Slice index 60. Head.
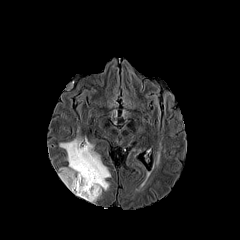
FLAIR MR.
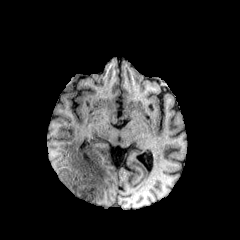
T1-weighted magnetic resonance.
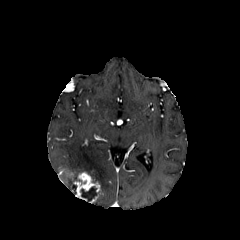
Post-contrast T1-weighted MR.
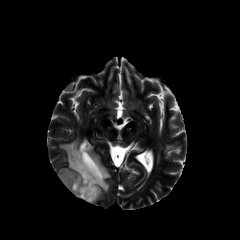
T2-weighted MR image.
Enhancing tumor — (x1=60, y1=168, x2=74, y2=178), (x1=73, y1=170, x2=101, y2=197).
Edema — (x1=58, y1=172, x2=72, y2=189), (x1=60, y1=137, x2=111, y2=190).
Non-enhancing tumor core — (x1=80, y1=186, x2=99, y2=202).